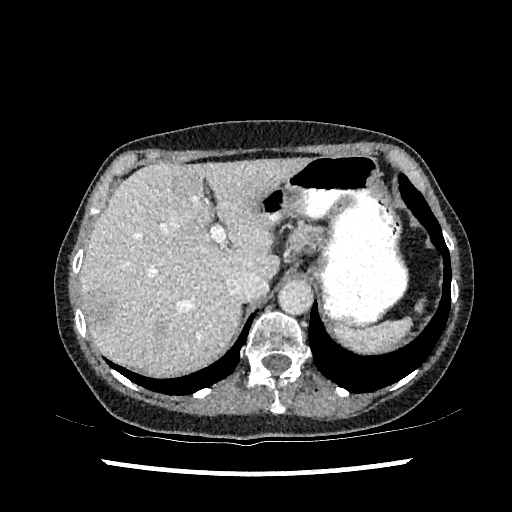
Abdomen. CT scan slice.

Segmented structures:
• hepatic lesion: l=84, t=288, r=116, b=327; l=172, t=172, r=198, b=195; l=156, t=322, r=166, b=332
• liver: l=80, t=158, r=307, b=374